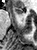
MR image; Hippocampus; Image size 37x50
Segmented structures:
- anterior hippocampus: 14:7:23:15